FLAIR MRI.
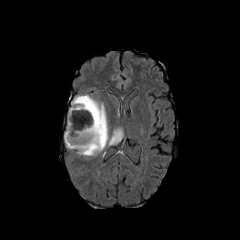
T1-weighted MRI.
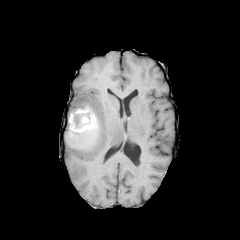
Post-contrast T1-weighted MR image.
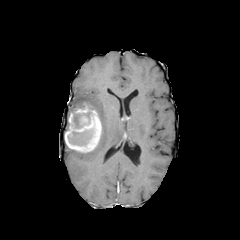
T2-weighted MR.
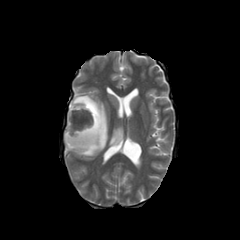
<segmentation>
  <enhancing_tumor>x1=64, y1=103, x2=101, y2=152</enhancing_tumor>
  <edema>x1=68, y1=94, x2=123, y2=156</edema>
  <non-enhancing_tumor_core>x1=68, y1=129, x2=92, y2=144; x1=72, y1=102, x2=86, y2=110; x1=73, y1=103, x2=95, y2=127</non-enhancing_tumor_core>
</segmentation>